Brain. Slice index 54.
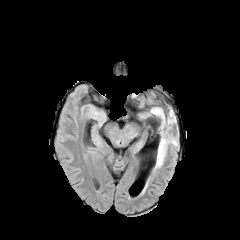
FLAIR MRI.
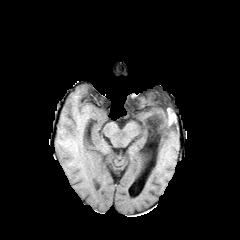
T1-weighted MRI.
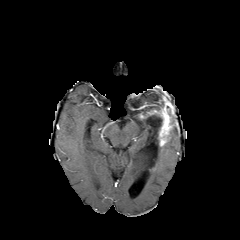
Same slice, post-contrast T1-weighted MR.
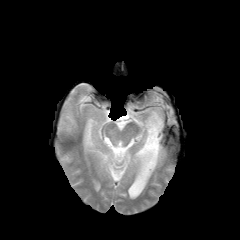
T2-weighted MRI.
2 edema regions appear at [154,115,161,139], [156,131,176,166]. The enhancing tumor appears at [152,104,171,139]. 3 non-enhancing tumor core regions are located at [159,126,172,146], [152,103,164,110], [166,108,176,125].